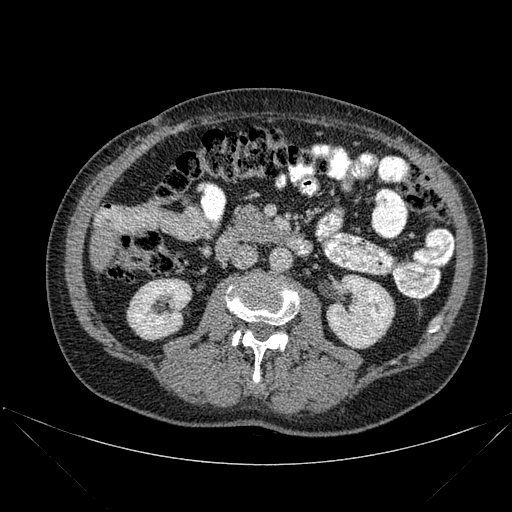
Computed tomography.
- liver: rect(90, 222, 120, 270)
- kidney: rect(327, 275, 393, 347); rect(127, 279, 191, 339)
- bone: rect(226, 281, 298, 324); rect(232, 329, 290, 386)